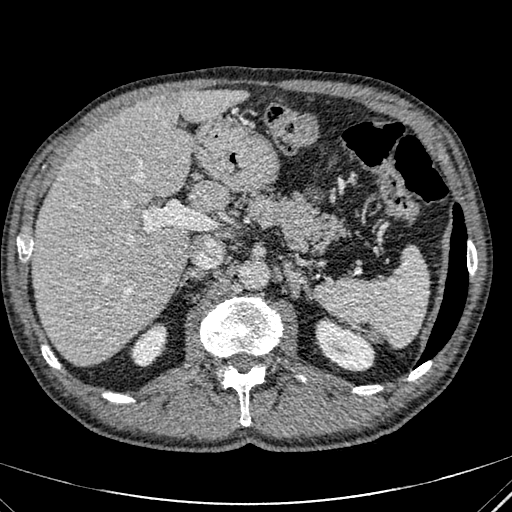
CT image | 512x512 px
{
  "liver_lesion": [
    "box(157, 93, 178, 103)"
  ],
  "liver": [
    "box(188, 181, 229, 210)",
    "box(32, 90, 248, 364)"
  ],
  "kidney": [
    "box(133, 327, 164, 364)",
    "box(317, 321, 372, 369)"
  ]
}